Field of view 700 mm wide, 3.27 mm slice spacing, Slice 215/536, CT scan slice 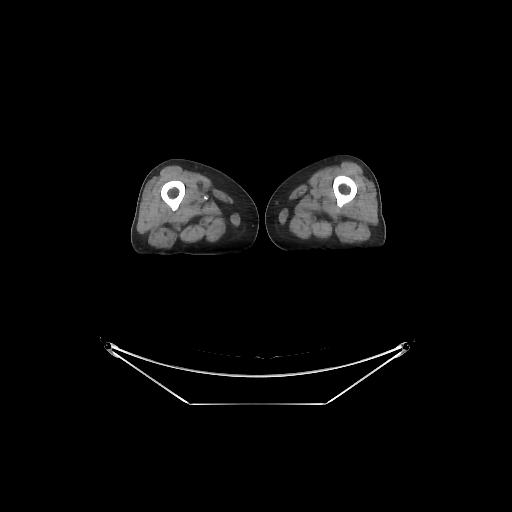
2 bone regions are located at x1=161, y1=180, x2=184, y2=210; x1=333, y1=175, x2=356, y2=207.